Field of view 432 mm wide, 2.50 mm slice spacing, Image size 512x512, CT slice

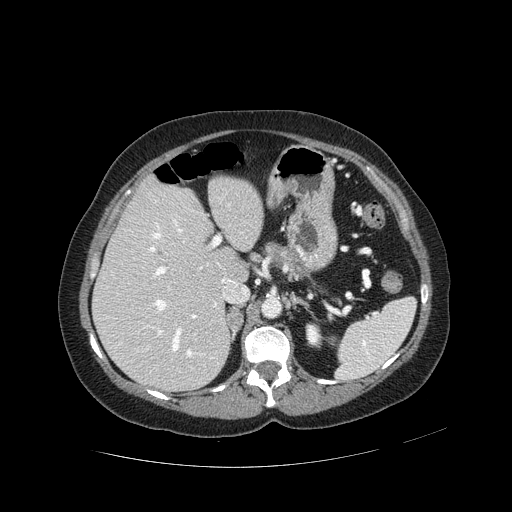
2 pancreas regions are located at bbox(279, 245, 293, 264); bbox(266, 244, 278, 257). The pancreatic tumor appears at bbox(271, 245, 282, 264).